FLAIR MR image.
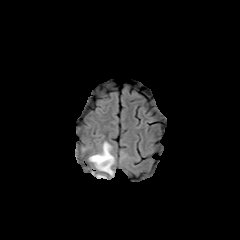
T1-weighted MR image.
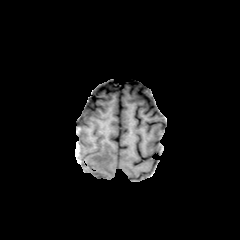
Post-contrast T1-weighted MR.
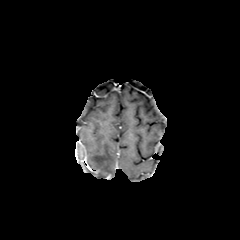
T2-weighted MR.
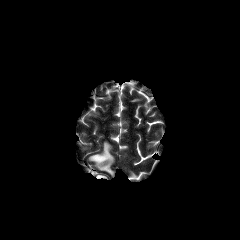
Brain
<segmentation>
  <edema>bbox=[88, 141, 114, 178]</edema>
</segmentation>